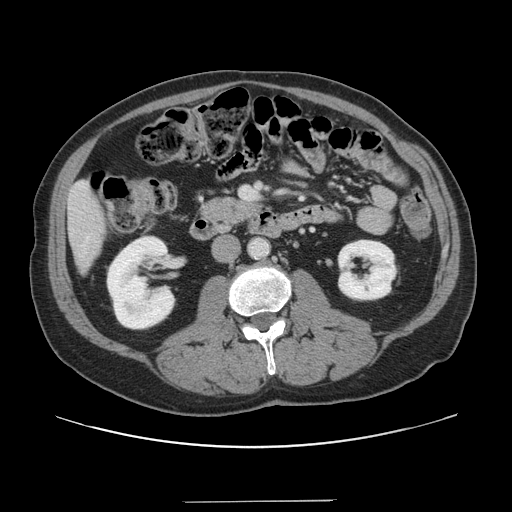
Computed tomography, Liver

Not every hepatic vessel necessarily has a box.
hepatic vessel: rect(242, 187, 252, 198)